Slice index 46. Abdomen. CT scan slice.
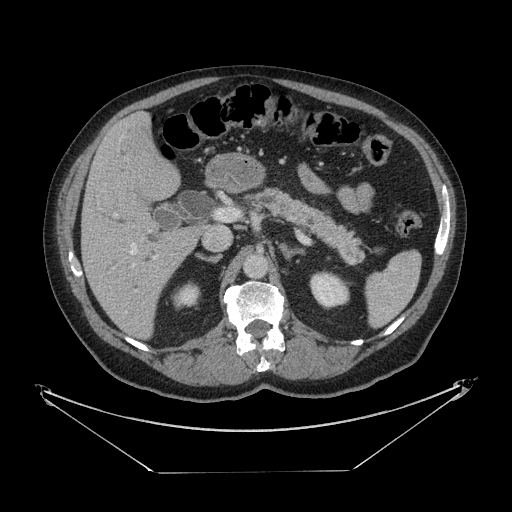

The pancreas is at 256, 190, 363, 263.